Liver; Slice 120 of 144; Field of view 333 mm wide, 1.50 mm slice spacing; CT scan slice
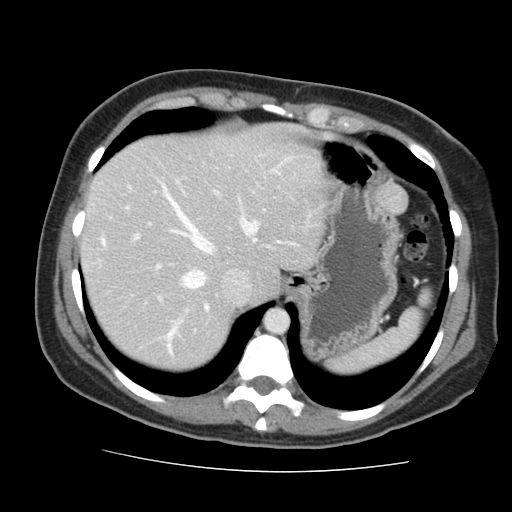

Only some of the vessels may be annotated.
Hepatic vessel: bounding box left=156, top=265, right=158, bottom=268; left=182, top=271, right=204, bottom=287; left=215, top=192, right=217, bottom=194; left=176, top=181, right=178, bottom=182; left=241, top=219, right=256, bottom=234; left=101, top=238, right=103, bottom=244; left=205, top=306, right=207, bottom=310; left=134, top=235, right=138, bottom=239; left=252, top=239, right=255, bottom=241; left=165, top=327, right=175, bottom=352.